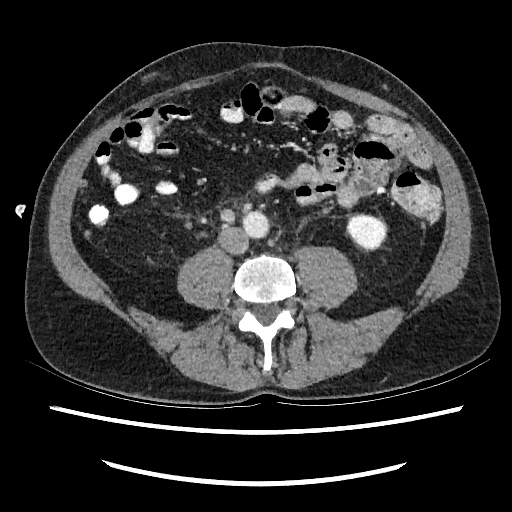
Abdomen, Computed tomography
<segmentation>
  <kidney>rect(348, 216, 384, 247)</kidney>
</segmentation>